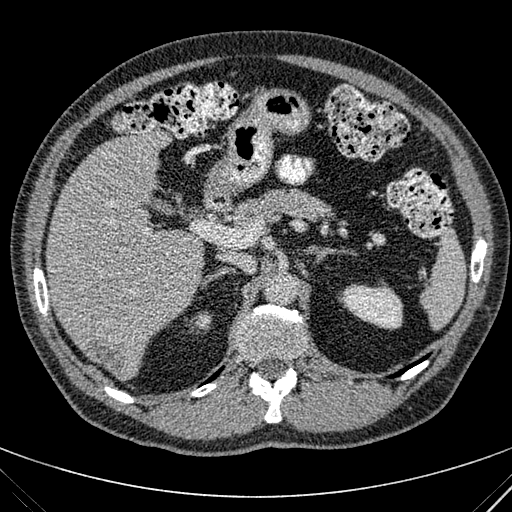
CT slice, Liver

The focal liver lesion is at region(83, 334, 133, 375). The liver is located at region(46, 131, 200, 378). 2 kidney regions appear at region(195, 314, 210, 328); region(342, 285, 402, 327).